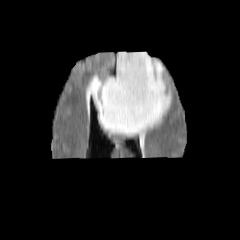
FLAIR magnetic resonance.
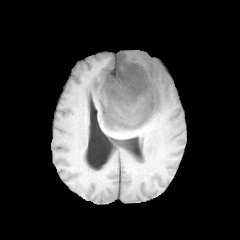
T1-weighted MR of the same slice.
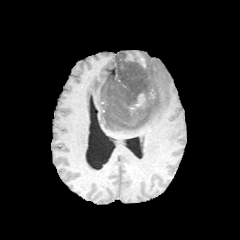
Same slice, post-contrast T1-weighted MR image.
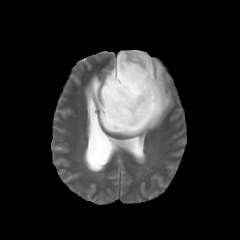
T2-weighted MRI.
edema:
  - box=[90, 52, 172, 135]
non-enhancing_tumor_core:
  - box=[101, 50, 156, 126]
enhancing_tumor:
  - box=[135, 95, 145, 106]